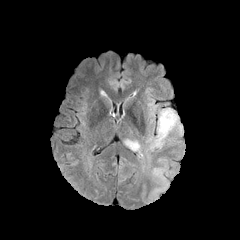
FLAIR MR.
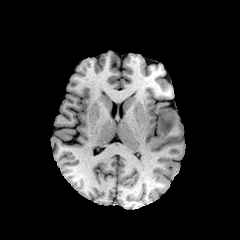
T1-weighted MR.
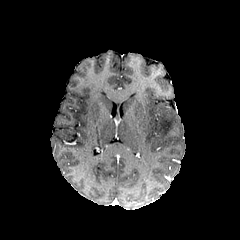
Post-contrast T1-weighted MR image.
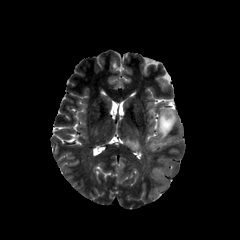
T2-weighted MR image.
2 edema regions appear at [x1=152, y1=109, x2=176, y2=148], [x1=123, y1=138, x2=140, y2=151].